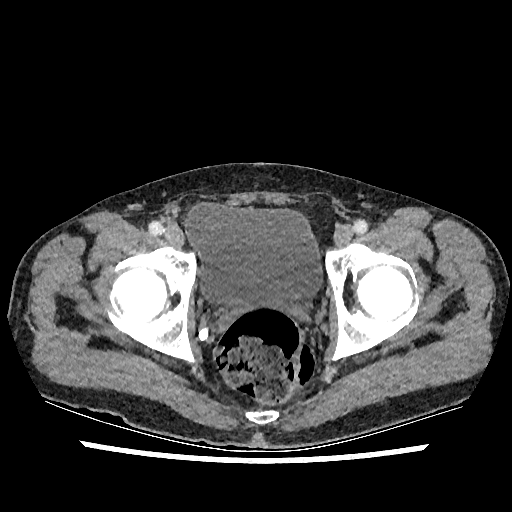

Lower abdomen. CT image. Image size 512x512. Segmented structures:
* urinary bladder: (186, 202, 322, 328)